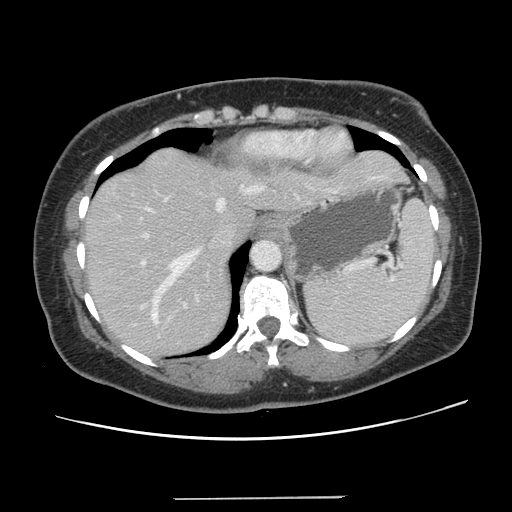 CT image. 512x512.

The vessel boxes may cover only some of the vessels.
{"hepatic_vessel": ["[x1=168, y1=317, x2=170, y2=318]", "[x1=183, y1=304, x2=185, y2=306]", "[x1=164, y1=198, x2=167, y2=201]", "[x1=141, y1=305, x2=144, y2=307]", "[x1=151, y1=250, x2=197, y2=323]", "[x1=142, y1=260, x2=144, y2=265]", "[x1=217, y1=199, x2=224, y2=210]", "[x1=143, y1=234, x2=148, y2=237]", "[x1=330, y1=190, x2=335, y2=191]", "[x1=241, y1=185, x2=263, y2=192]"]}